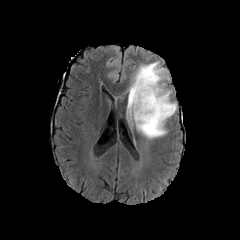
FLAIR MR.
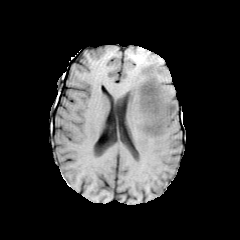
T1-weighted magnetic resonance of the same slice.
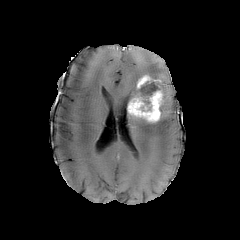
Post-contrast T1-weighted MR image.
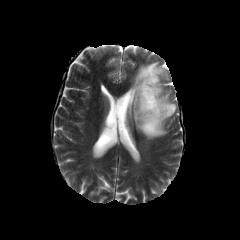
T2-weighted MR image of the same slice.
240x240; Head
The edema lies within (left=126, top=61, right=177, bottom=139). 2 enhancing tumor regions appear at (left=135, top=75, right=161, bottom=88), (left=127, top=90, right=164, bottom=122). The non-enhancing tumor core appears at (left=139, top=82, right=158, bottom=104).